Image width 404 mm | 512x512 | Computed tomography
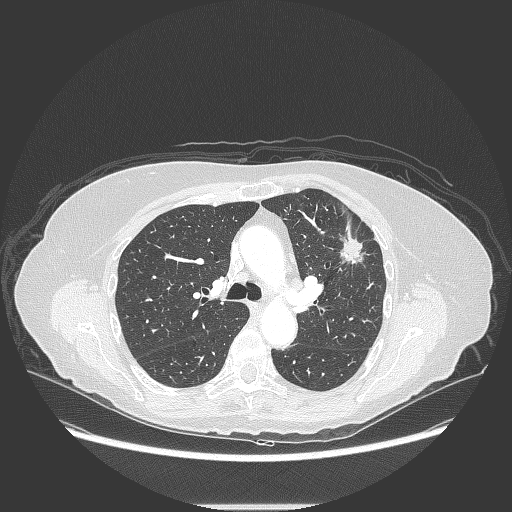
Lung tumor: 337:211:366:265.